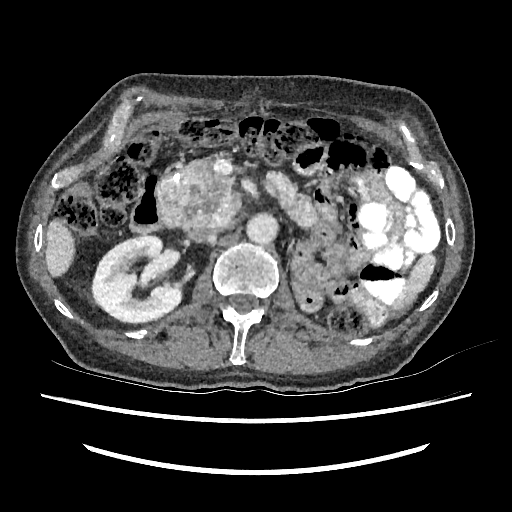 512x512 px, CT slice
The kidney lies within bbox=[92, 236, 180, 322]. The liver lies within bbox=[46, 221, 74, 275].